CT slice; Field of view 330 mm wide, 2.00 mm slice spacing

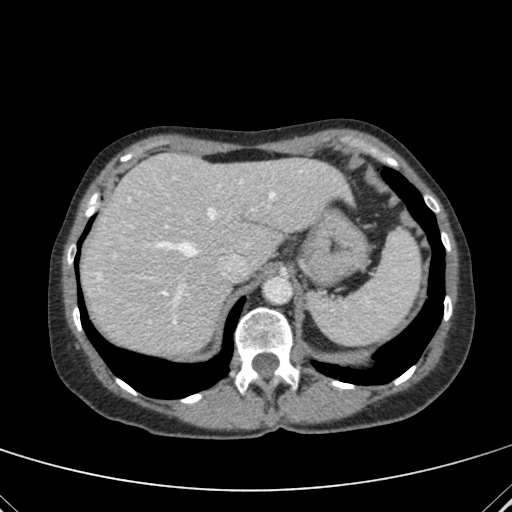
Liver = 82:153:348:353.